Computed tomography. 512x512 px. Abdomen. Slice 88 of 151. 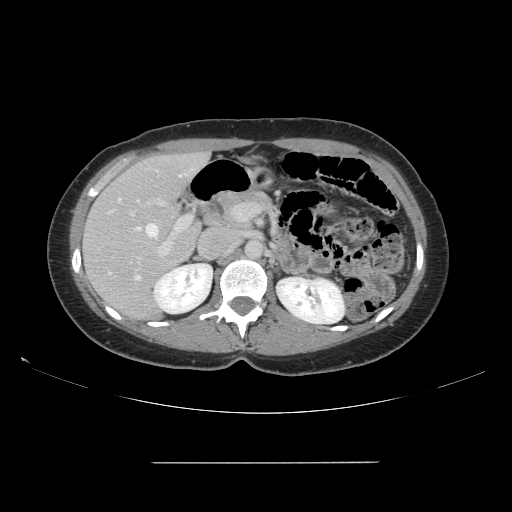

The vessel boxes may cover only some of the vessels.
Hepatic vessel at 135:223:158:238, 156:170:157:171, 158:197:165:205, 147:168:148:169, 179:173:185:176, 137:257:139:262, 137:199:138:201, 109:272:110:273, 147:202:149:204, 157:239:172:255, 134:275:140:279, 189:168:194:172, 109:209:115:212, 171:220:186:235, 131:212:134:214.